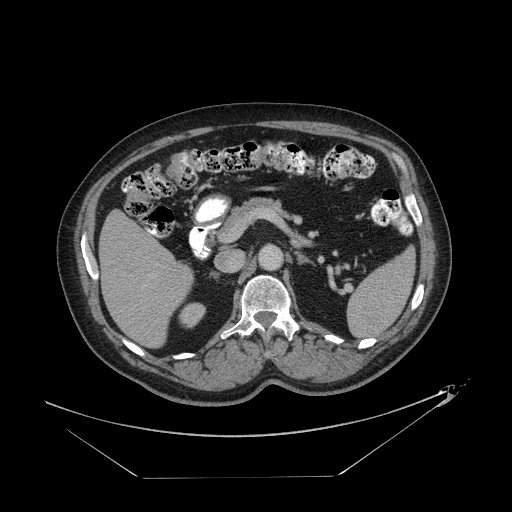 Image size 512x512, CT image
The colon tumor is located at (x1=166, y1=154, x2=182, y2=180).